Slice 47/80. CT image. Field of view 360 mm wide, 2.50 mm slice spacing.

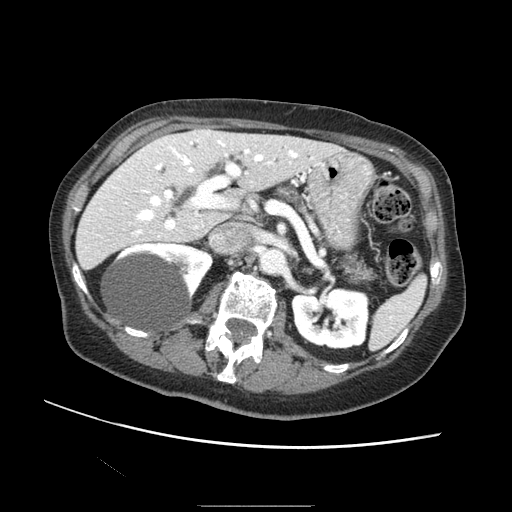
pancreas:
  - 275, 185, 301, 207
  - 336, 252, 372, 285